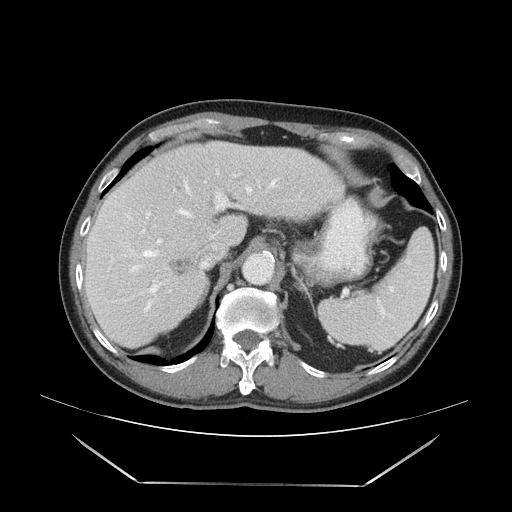

Image size 512x512 | Computed tomography
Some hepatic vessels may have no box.
Annotated regions:
- liver tumor: bbox=[165, 255, 194, 278]
- hepatic vessel: bbox=[158, 241, 160, 242]; bbox=[247, 188, 250, 190]; bbox=[271, 183, 273, 185]; bbox=[144, 252, 151, 255]